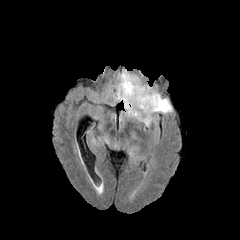
FLAIR MR.
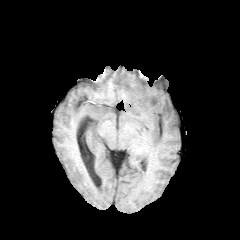
Same slice, T1-weighted MR image.
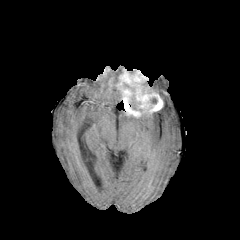
Post-contrast T1-weighted MR.
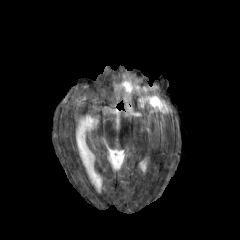
T2-weighted MR.
Segmented structures:
* non-enhancing tumor core: region(130, 96, 141, 110)
* enhancing tumor: region(116, 70, 163, 117)
* edema: region(124, 85, 172, 130); region(110, 82, 121, 102)